Head
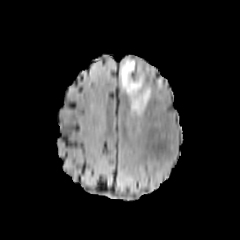
FLAIR magnetic resonance.
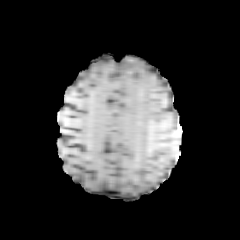
T1-weighted MR of the same slice.
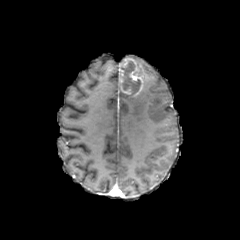
Post-contrast T1-weighted MR image.
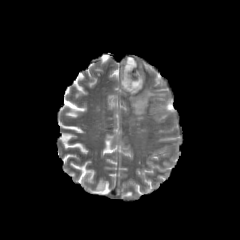
T2-weighted magnetic resonance of the same slice.
Segmented structures:
* non-enhancing tumor core: [120,61,141,95]
* enhancing tumor: [121,58,144,96], [119,69,126,84]
* edema: [129,69,154,116]